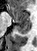

MRI
{
  "posterior_hippocampus": [
    "x1=15 y1=23 x2=28 y2=34"
  ],
  "anterior_hippocampus": [
    "x1=9 y1=7 x2=28 y2=22"
  ]
}